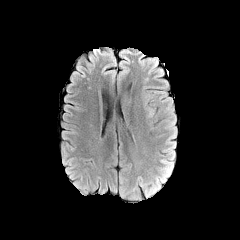
FLAIR MR image.
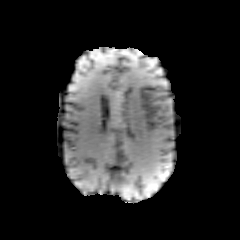
T1-weighted MR of the same slice.
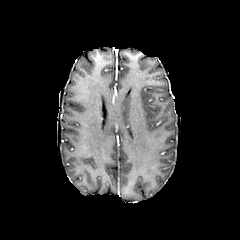
Post-contrast T1-weighted MRI.
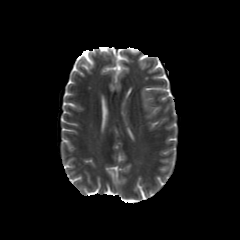
T2-weighted MR of the same slice.
Brain
edema: (left=166, top=117, right=176, bottom=141)